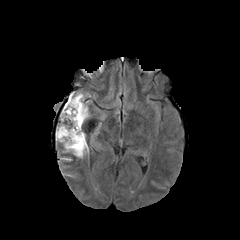
FLAIR MR.
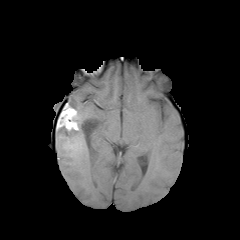
T1-weighted MRI.
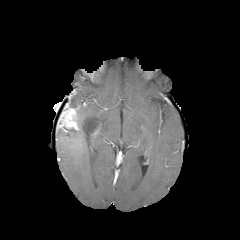
Same slice, post-contrast T1-weighted MRI.
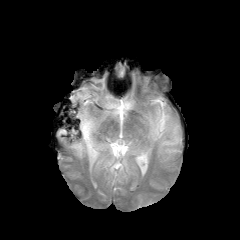
T2-weighted magnetic resonance.
240x240
Non-enhancing tumor core at 62, 102, 72, 113; 73, 114, 81, 138; 82, 122, 89, 143; 57, 115, 64, 128.
Edema at 56, 90, 95, 158.
Enhancing tumor at 61, 108, 77, 129.